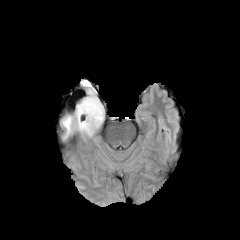
FLAIR MR image.
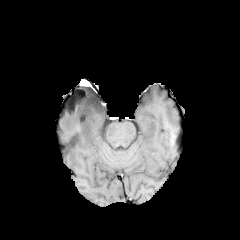
T1-weighted MRI.
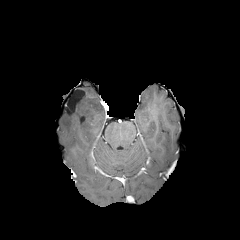
Post-contrast T1-weighted MR.
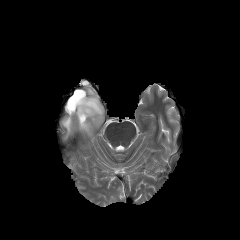
T2-weighted magnetic resonance.
<segmentation>
  <edema>bbox=[61, 87, 104, 139]</edema>
</segmentation>